FLAIR magnetic resonance.
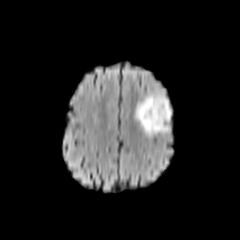
T1-weighted MR.
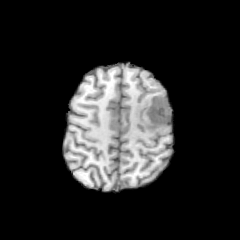
Post-contrast T1-weighted magnetic resonance.
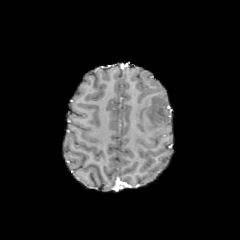
T2-weighted MRI.
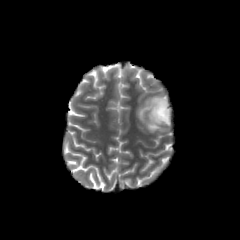
Head
The edema is bounded by box=[135, 89, 173, 137]. The non-enhancing tumor core lies within box=[147, 95, 170, 124].